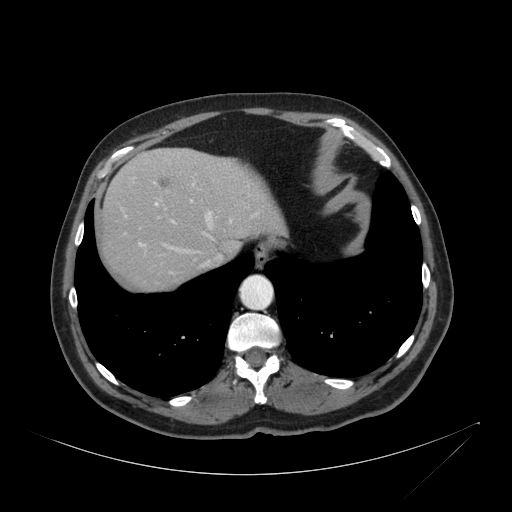
512x512 px, CT slice
liver:
  - box=[101, 149, 285, 289]